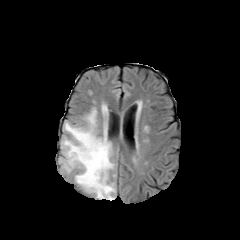
FLAIR MR.
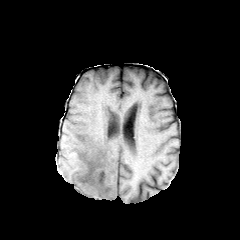
T1-weighted magnetic resonance of the same slice.
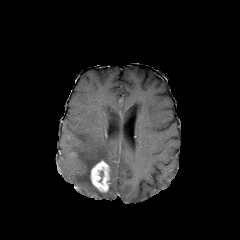
Post-contrast T1-weighted magnetic resonance of the same slice.
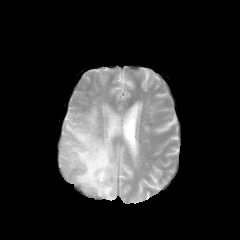
Same slice, T2-weighted MR image.
Head. 240x240 px.
Edema at box=[61, 108, 116, 199].
Enhancing tumor at box=[90, 160, 109, 192].